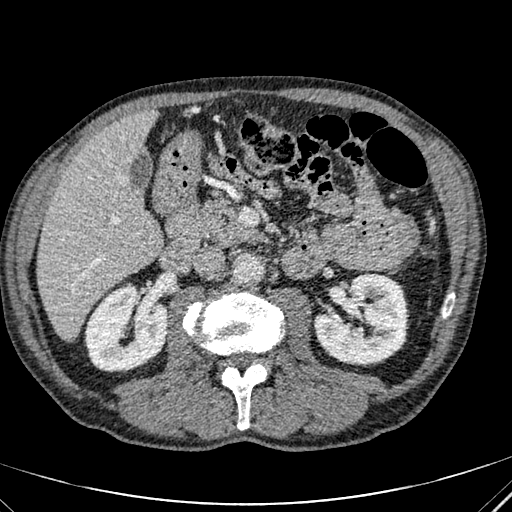
CT image. Liver. Image size 512x512.
Liver = bbox(37, 109, 162, 341).
Kidney = bbox(315, 275, 405, 363); bbox(86, 287, 166, 369).